Image width 391 mm; Computed tomography

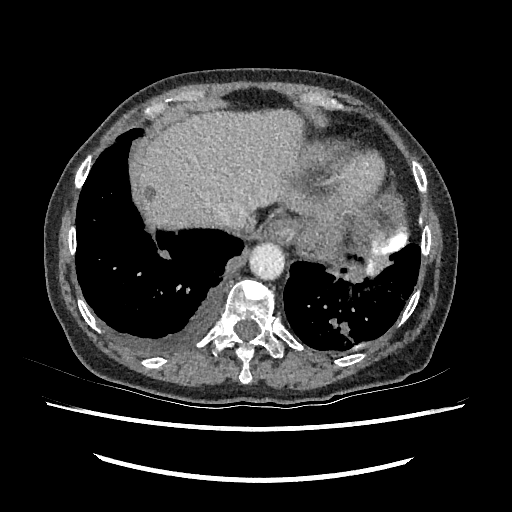
Findings:
- liver: (left=137, top=109, right=315, bottom=232)
- hepatic lesion: (left=146, top=188, right=156, bottom=199)